MRI slice. 320x320. Slice 92/120. 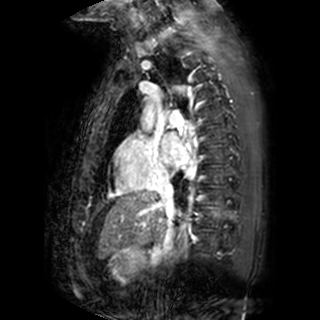 left atrium: <box>162,131,188,166</box>